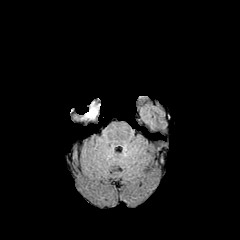
FLAIR magnetic resonance.
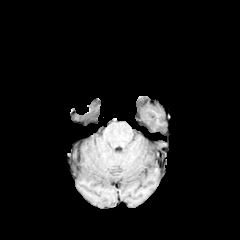
T1-weighted MR.
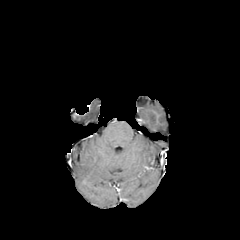
Same slice, post-contrast T1-weighted MRI.
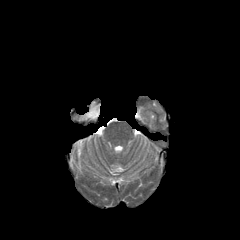
T2-weighted MR image.
The edema is at {"x1": 84, "y1": 101, "x2": 99, "y2": 119}.